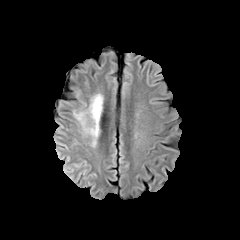
FLAIR MRI.
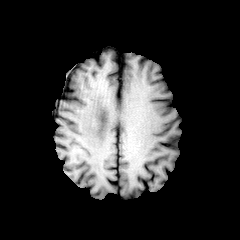
T1-weighted MR image of the same slice.
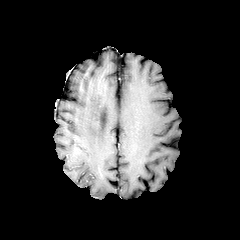
Post-contrast T1-weighted MR image of the same slice.
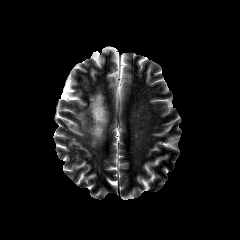
Same slice, T2-weighted MR.
Brain.
Findings:
* edema: x1=73, y1=93, x2=103, y2=145